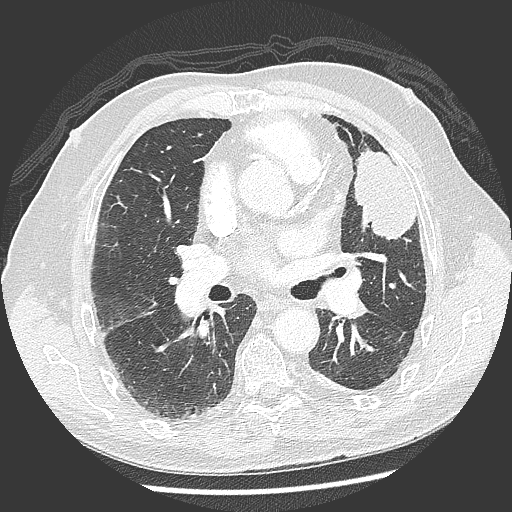 CT | Lung | 512x512 px
- lung tumor: [354,151,415,238]